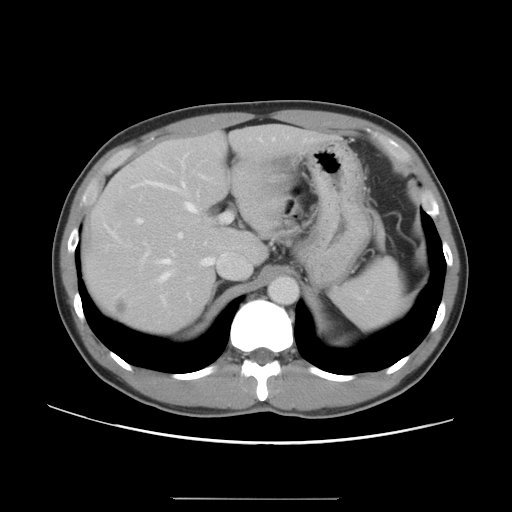
Image size 512x512. CT image.
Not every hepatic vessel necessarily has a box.
[15/16] hepatic vessel: [161,295,166,303], [132,180,185,191], [159,271,171,282], [200,174,206,178], [179,158,186,167], [137,219,142,222], [172,252,175,255], [179,233,182,237], [162,165,170,170], [184,201,198,212], [201,257,218,265], [106,225,118,239], [260,138,262,140], [143,250,150,261], [159,259,171,264] | liver tumor: [118,302,126,312]